Abdomen; CT image; Image size 512x512
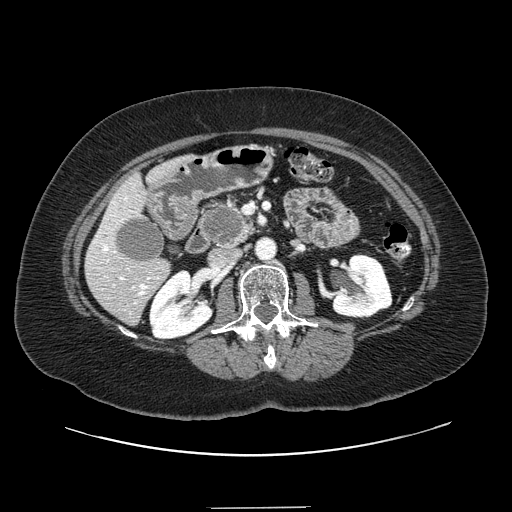

Findings:
- pancreatic tumor: bbox=[204, 208, 243, 245]
- pancreas: bbox=[198, 205, 255, 249]